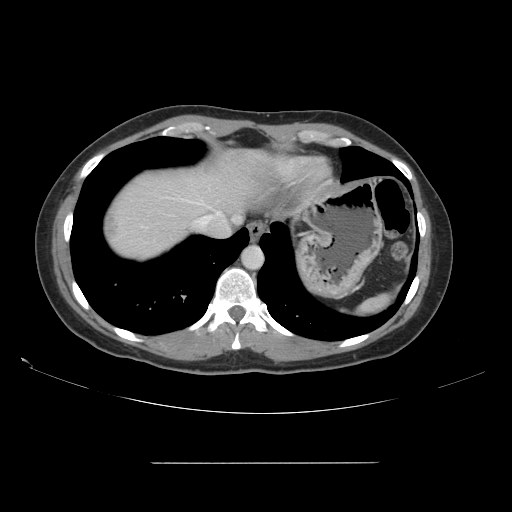 Liver, CT image
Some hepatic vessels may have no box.
The liver tumor is at x1=108, y1=214, x2=116, y2=231. 3 hepatic vessel regions are bounded by x1=233, y1=218, x2=236, y2=219; x1=216, y1=211, x2=221, y2=216; x1=196, y1=216, x2=210, y2=227.